Computed tomography.

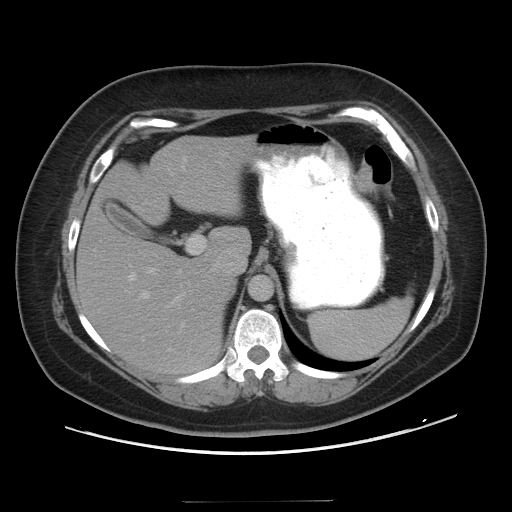 Colon tumor = rect(357, 162, 373, 190).